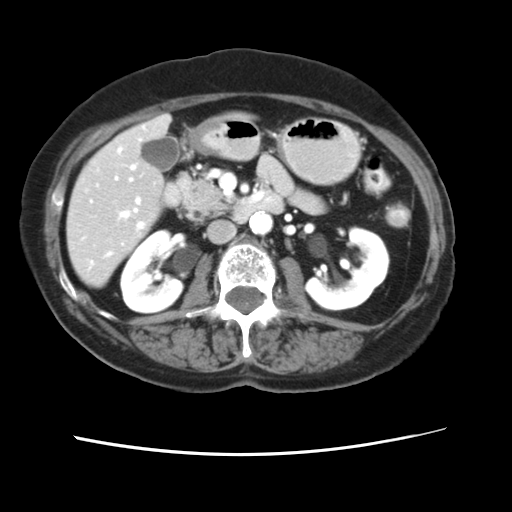 CT slice. Liver.
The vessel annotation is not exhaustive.
Hepatic vessel = x1=90, y1=200, x2=92, y2=202; x1=143, y1=126, x2=145, y2=129; x1=118, y1=209, x2=136, y2=218; x1=97, y1=184, x2=98, y2=187; x1=136, y1=222, x2=144, y2=228; x1=89, y1=261, x2=94, y2=268; x1=81, y1=238, x2=84, y2=239; x1=138, y1=139, x2=141, y2=140; x1=117, y1=148, x2=122, y2=153; x1=129, y1=178, x2=132, y2=180; x1=130, y1=164, x2=135, y2=169; x1=136, y1=198, x2=139, y2=203; x1=106, y1=252, x2=111, y2=256; x1=115, y1=177, x2=117, y2=179.